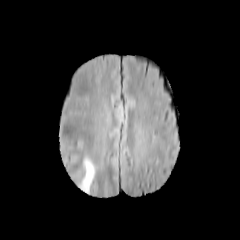
FLAIR MRI.
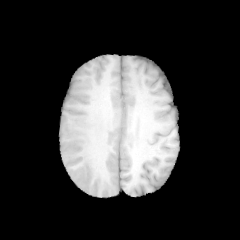
T1-weighted magnetic resonance.
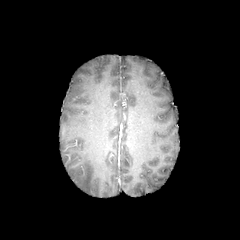
Post-contrast T1-weighted MRI.
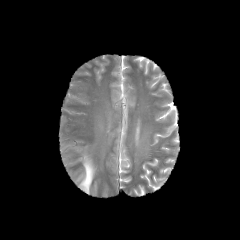
T2-weighted magnetic resonance.
Brain.
{
  "edema": [
    "rect(78, 157, 95, 192)"
  ]
}